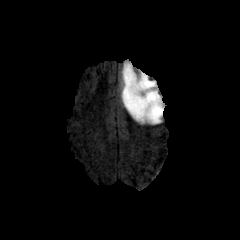
FLAIR MR image.
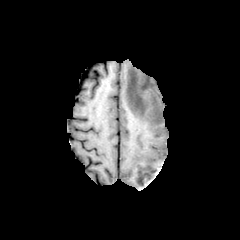
T1-weighted magnetic resonance.
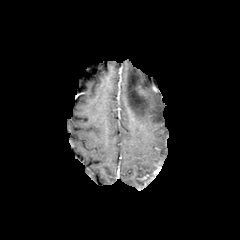
Post-contrast T1-weighted magnetic resonance.
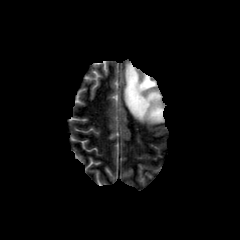
T2-weighted magnetic resonance of the same slice.
Head; Image size 240x240
edema: 121 62 164 125